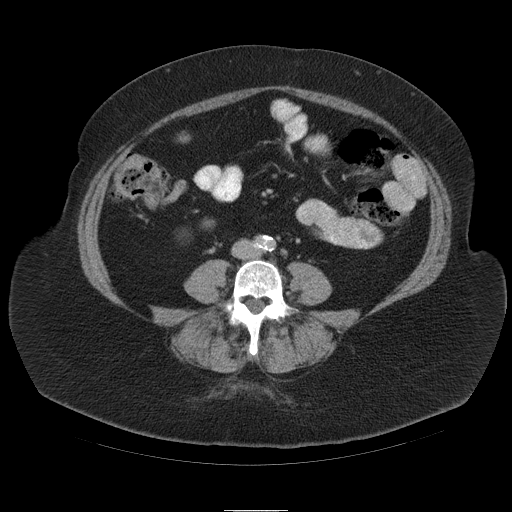

CT, Image size 512x512

{"colon_tumor": ["144, 194, 158, 208", "114, 154, 145, 198"]}